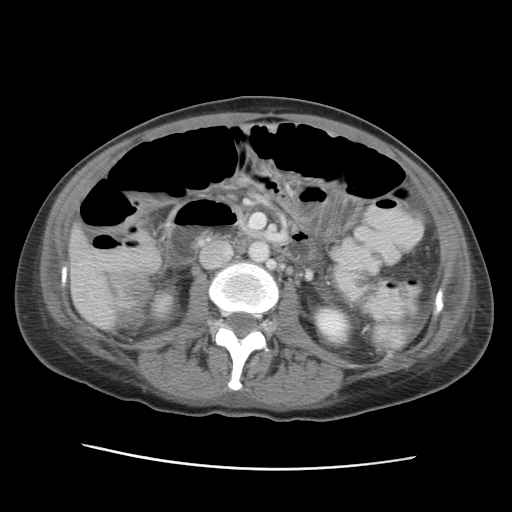 Liver; Computed tomography
The kidney lies within left=315, top=309, right=347, bottom=342. The liver is at left=70, top=227, right=112, bottom=323.